FLAIR MR image.
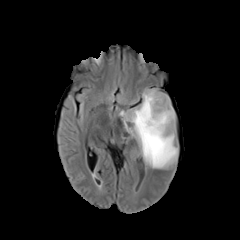
T1-weighted MR.
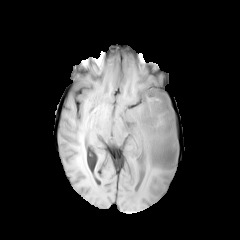
Post-contrast T1-weighted magnetic resonance.
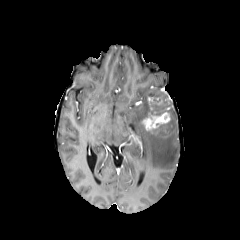
T2-weighted MR image.
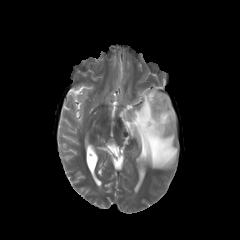
Head
<segmentation>
  <edema>x1=116 y1=87 x2=178 y2=171</edema>
  <enhancing_tumor>x1=142 y1=112 x2=170 y2=130</enhancing_tumor>
  <non-enhancing_tumor_core>x1=140 y1=88 x2=174 y2=132</non-enhancing_tumor_core>
</segmentation>